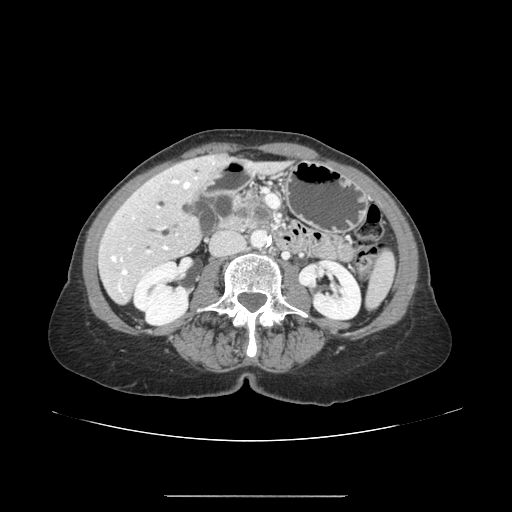 CT slice
The pancreas is at (241, 190, 273, 226). The pancreatic tumor is at (248, 202, 270, 221).